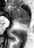

MRI slice | 34x48 | Hippocampus
- posterior hippocampus: x1=17, y1=22, x2=28, y2=26
- anterior hippocampus: x1=8, y1=6, x2=28, y2=21